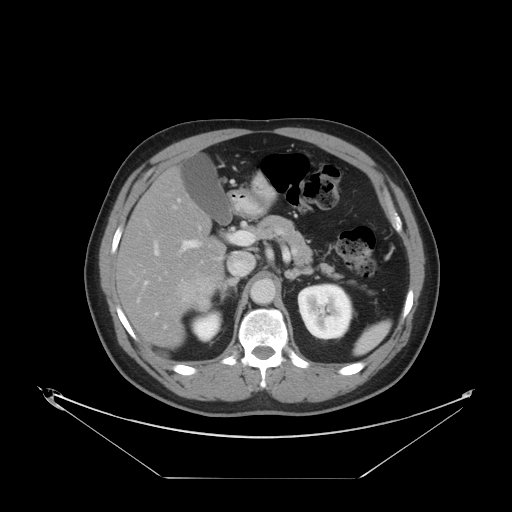
CT.

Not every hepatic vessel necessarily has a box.
Hepatic vessel: 178, 199, 180, 201; 137, 299, 139, 301; 155, 312, 157, 314; 154, 242, 158, 254; 182, 240, 198, 250; 144, 281, 147, 283.
Liver tumor: 177, 277, 223, 311.